MR image. Slice 90 of 130. Image size 320x320.
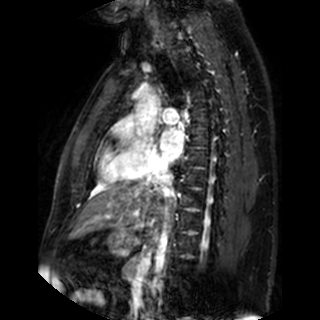

<segmentation>
  <left_atrium>160:128:183:162</left_atrium>
</segmentation>